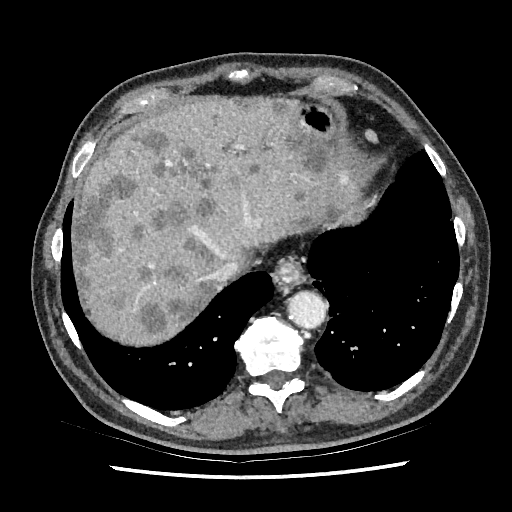

CT image
Principal 15 of 16 hepatic lesion regions at {"x1": 154, "y1": 196, "x2": 215, "y2": 230}, {"x1": 293, "y1": 190, "x2": 304, "y2": 200}, {"x1": 183, "y1": 235, "x2": 212, "y2": 260}, {"x1": 163, "y1": 264, "x2": 190, "y2": 283}, {"x1": 73, "y1": 174, "x2": 136, "y2": 270}, {"x1": 131, "y1": 224, "x2": 144, "y2": 241}, {"x1": 153, "y1": 147, "x2": 214, "y2": 184}, {"x1": 284, "y1": 127, "x2": 335, "y2": 172}, {"x1": 323, "y1": 203, "x2": 338, "y2": 219}, {"x1": 242, "y1": 100, "x2": 261, "y2": 110}, {"x1": 139, "y1": 281, "x2": 215, "y2": 333}, {"x1": 130, "y1": 129, "x2": 168, "y2": 154}, {"x1": 114, "y1": 293, "x2": 123, "y2": 305}, {"x1": 139, "y1": 267, "x2": 153, "y2": 280}, {"x1": 270, "y1": 101, "x2": 288, "y2": 114}.
Liver at {"x1": 73, "y1": 99, "x2": 360, "y2": 345}.